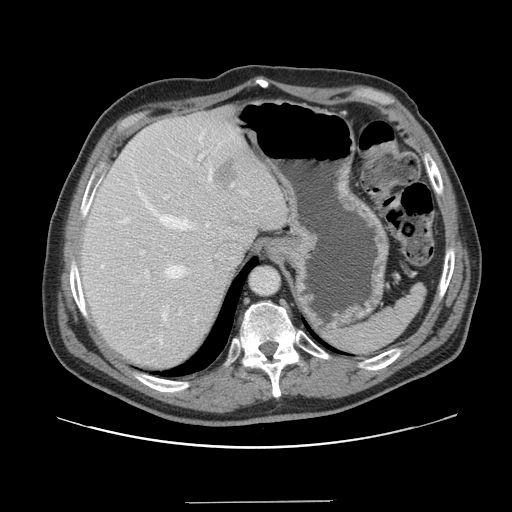
Abdomen; CT
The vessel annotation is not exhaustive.
* hepatic vessel: (121, 218, 128, 222), (206, 224, 208, 226), (165, 266, 184, 277), (198, 154, 203, 159), (163, 313, 165, 318), (140, 251, 144, 254), (208, 168, 211, 181), (199, 134, 202, 141), (137, 187, 192, 229), (145, 270, 148, 277), (101, 265, 103, 267), (164, 195, 169, 198)
* liver tumor: (215, 158, 235, 187)